FLAIR MR.
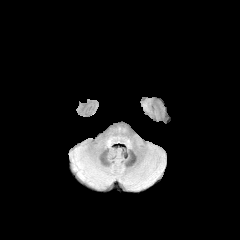
T1-weighted MR.
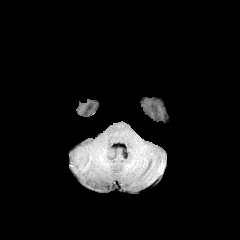
Post-contrast T1-weighted MRI.
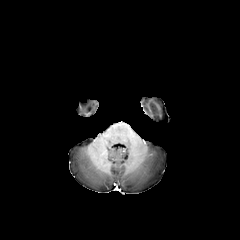
T2-weighted magnetic resonance.
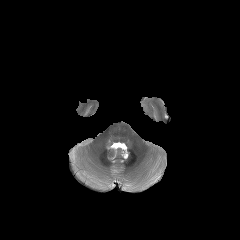
Head
3 edema regions are located at rect(72, 150, 79, 161); rect(131, 170, 159, 188); rect(83, 171, 106, 187).